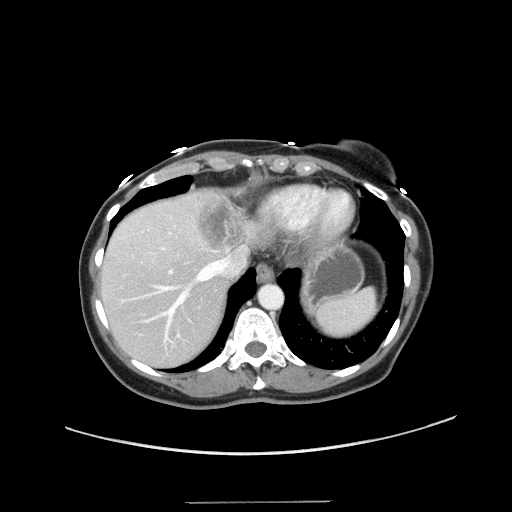
CT
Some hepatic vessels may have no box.
7 hepatic vessel regions appear at 164, 336, 169, 341; 156, 289, 187, 327; 177, 334, 179, 335; 170, 270, 171, 272; 157, 286, 173, 291; 198, 246, 246, 279; 144, 320, 149, 320. 2 liver tumor regions are located at 256, 228, 270, 245; 194, 197, 245, 253.